FLAIR MRI.
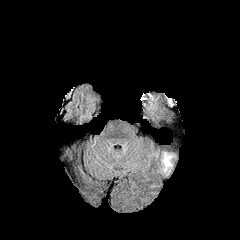
T1-weighted MRI.
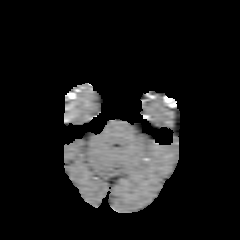
Post-contrast T1-weighted MRI.
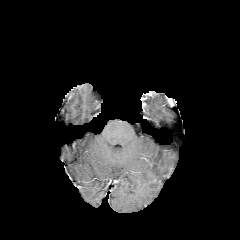
T2-weighted MR image.
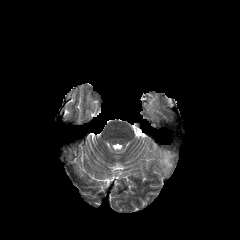
Image size 240x240.
Edema: (x1=160, y1=151, x2=177, y2=175), (x1=144, y1=95, x2=158, y2=115).